MR image

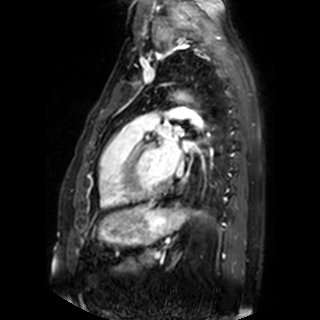

{
  "left_atrium": [
    "<box>174,126,182,134</box>",
    "<box>159,137,179,173</box>"
  ]
}